Brain
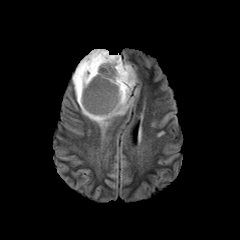
FLAIR MR.
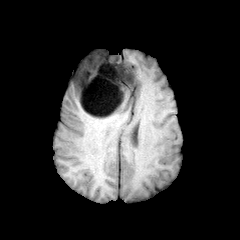
T1-weighted magnetic resonance.
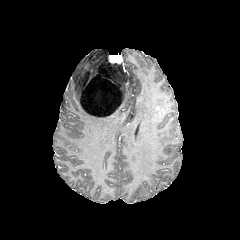
Post-contrast T1-weighted MRI.
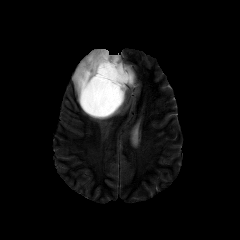
T2-weighted MR image of the same slice.
The non-enhancing tumor core appears at rect(80, 52, 133, 117). The enhancing tumor is located at rect(108, 55, 126, 71). The edema is at rect(72, 49, 138, 128).